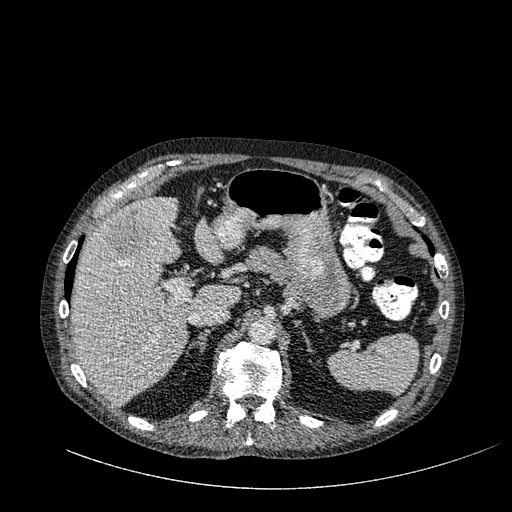
CT
2 liver regions appear at bbox(72, 199, 239, 403); bbox(196, 219, 222, 263). The liver lesion appears at bbox(106, 210, 152, 259).